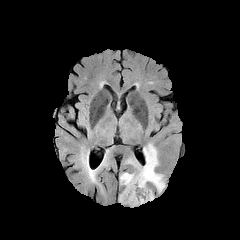
FLAIR MR image.
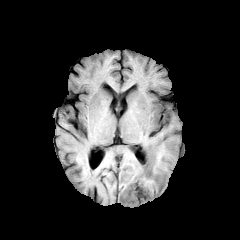
T1-weighted MR image.
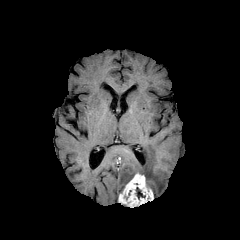
Post-contrast T1-weighted MR image of the same slice.
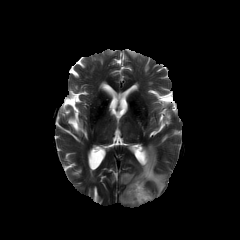
T2-weighted MR.
The enhancing tumor lies within 119 173 153 207. 2 edema regions are bounded by 120 172 134 184, 124 143 165 193.